Slice 24/37 | MRI
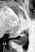
Posterior hippocampus — (left=11, top=31, right=27, bottom=44).